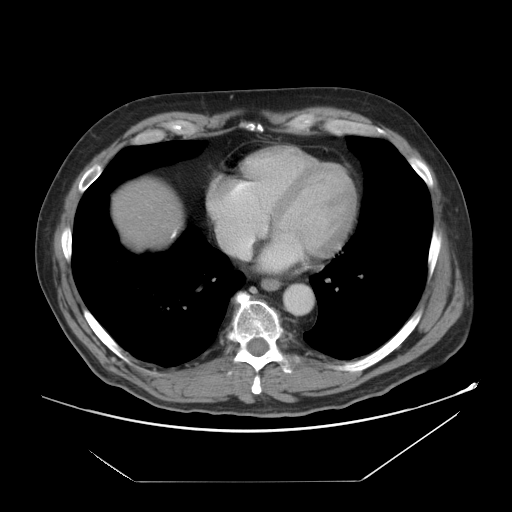 Computed tomography; Liver
* liver: (left=112, top=179, right=179, bottom=248)